FLAIR MR.
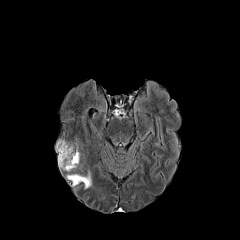
T1-weighted MR image.
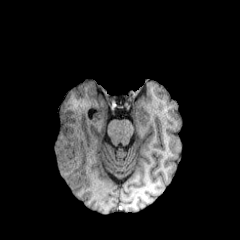
Post-contrast T1-weighted MR.
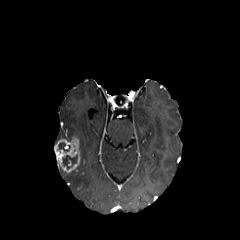
T2-weighted MR image.
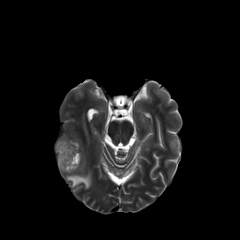
240x240 px
Enhancing tumor: <bbox>55, 139, 78, 172</bbox>.
Non-enhancing tumor core: <bbox>61, 154, 77, 170</bbox>, <bbox>55, 142, 70, 153</bbox>.
Edema: <bbox>67, 171, 91, 189</bbox>.